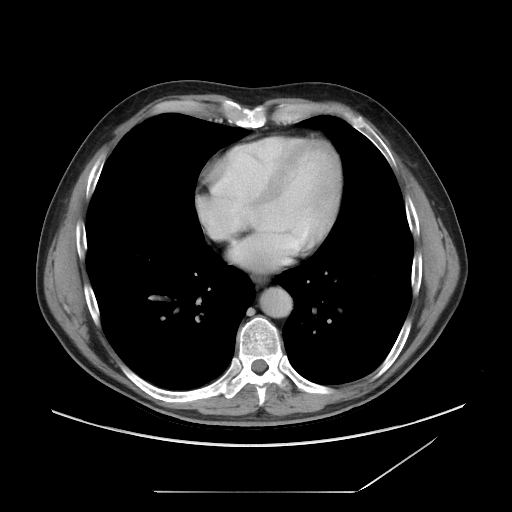 CT; Liver
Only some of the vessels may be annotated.
hepatic vessel: rect(201, 212, 226, 235); rect(223, 212, 226, 214)